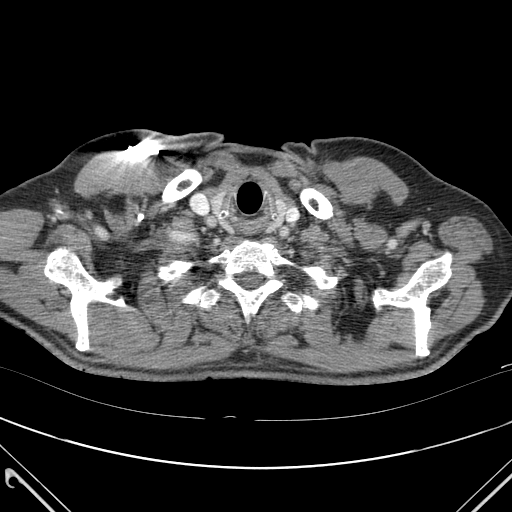

CT
9 bone regions appear at [x1=183, y1=287, x2=218, y2=307], [x1=283, y1=294, x2=317, y2=312], [x1=304, y1=267, x2=337, y2=288], [x1=162, y1=169, x2=201, y2=202], [x1=210, y1=241, x2=292, y2=316], [x1=159, y1=261, x2=191, y2=280], [x1=300, y1=188, x2=332, y2=218], [x1=44, y1=249, x2=124, y2=350], [x1=373, y1=253, x2=451, y2=355].